Slice 519 of 605, CT, Thorax, Image size 512x512 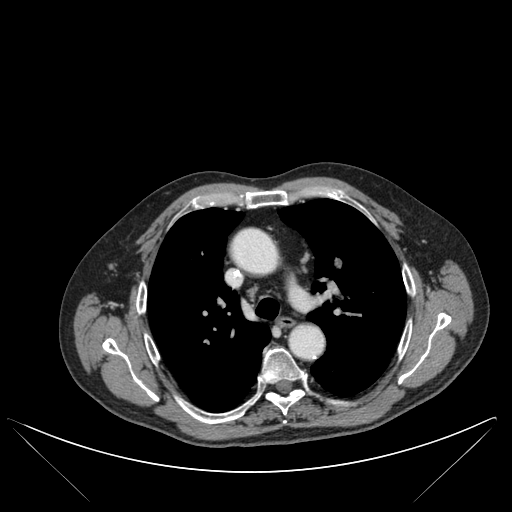
Bone — x1=398 y1=321 x2=411 y2=358, x1=266 y1=390 x2=304 y2=414, x1=102 y1=338 x2=158 y2=400, x1=245 y1=190 x2=287 y2=207, x1=398 y1=313 x2=450 y2=383, x1=258 y1=348 x2=306 y2=386, x1=402 y1=265 x2=414 y2=294, x1=176 y1=395 x2=257 y2=423, x1=136 y1=282 x2=146 y2=313, x1=144 y1=334 x2=159 y2=363.
Lung — x1=278 y1=199 x2=406 y2=395, x1=256 y1=298 x2=278 y2=319, x1=148 y1=208 x2=270 y2=412.